CT scan slice | Slice 22/52

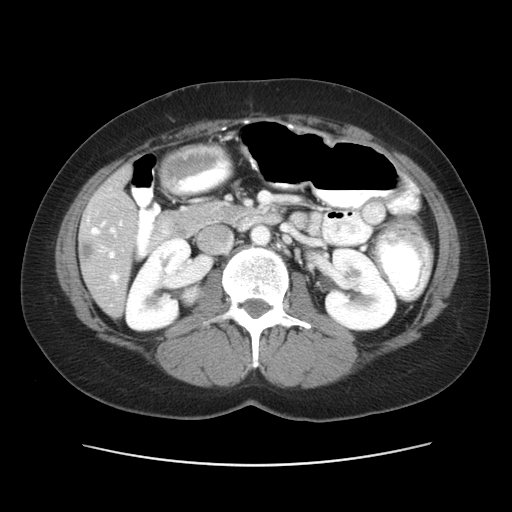
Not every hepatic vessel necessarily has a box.
liver_tumor:
  - [84, 242, 95, 259]
hepatic_vessel:
  - [99, 246, 106, 251]
  - [119, 222, 120, 225]
  - [111, 273, 117, 281]
  - [109, 252, 113, 257]
  - [91, 228, 98, 233]
  - [101, 222, 104, 225]
  - [110, 228, 114, 232]